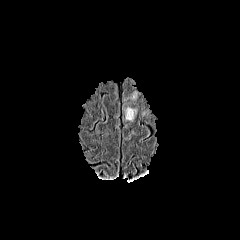
FLAIR MR image.
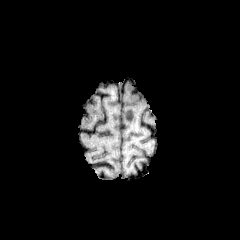
T1-weighted MRI of the same slice.
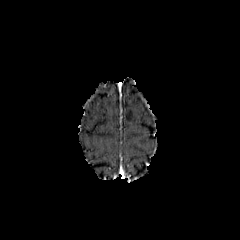
Same slice, post-contrast T1-weighted magnetic resonance.
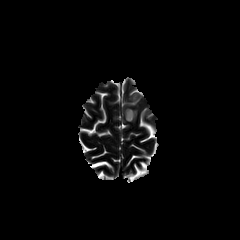
T2-weighted MRI.
Brain; 240x240
edema: l=124, t=107, r=138, b=119